240x240 px
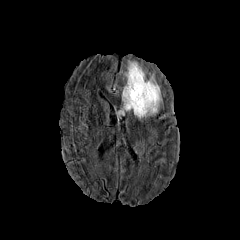
FLAIR magnetic resonance.
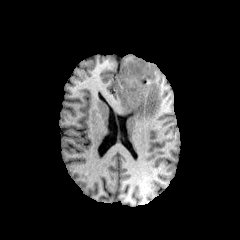
T1-weighted MR of the same slice.
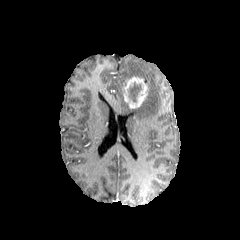
Post-contrast T1-weighted MR image of the same slice.
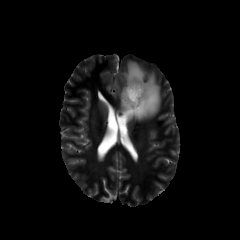
T2-weighted MR image of the same slice.
Non-enhancing tumor core: bounding box bbox=[127, 81, 139, 101].
Enhancing tumor: bounding box bbox=[123, 76, 148, 108].
Edema: bounding box bbox=[116, 74, 161, 120]; bbox=[125, 61, 145, 79].